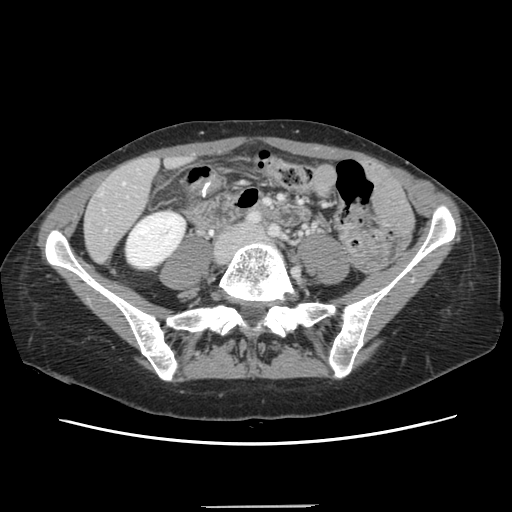
Abdomen; Computed tomography

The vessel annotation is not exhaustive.
{"hepatic_vessel": ["123 182 124 184"]}